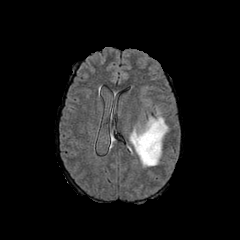
FLAIR MR.
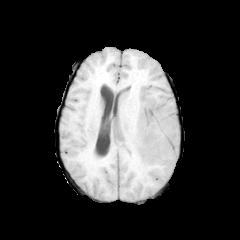
Same slice, T1-weighted MRI.
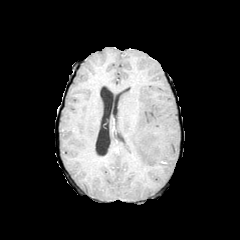
Post-contrast T1-weighted MR image.
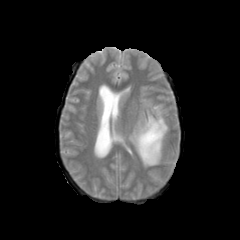
T2-weighted MRI.
Brain
{"non-enhancing_tumor_core": ["(x1=142, y1=134, x2=153, y2=145)"], "edema": ["(x1=129, y1=106, x2=168, y2=167)"]}